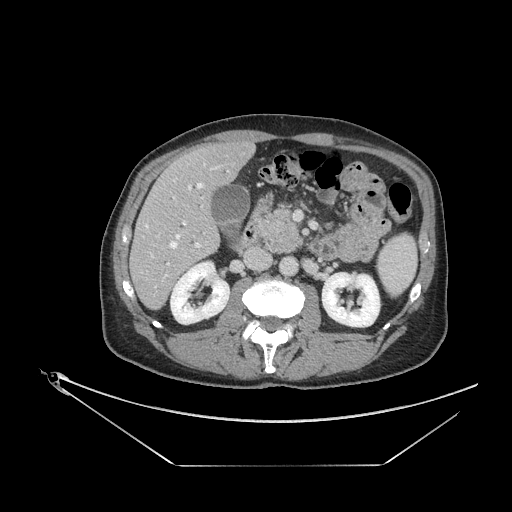
CT image

The pancreas lies within 258,208,303,252. The pancreatic tumor is bounded by 275,224,298,247.